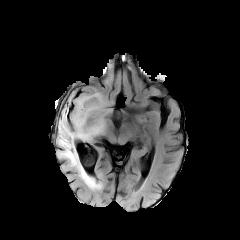
FLAIR magnetic resonance.
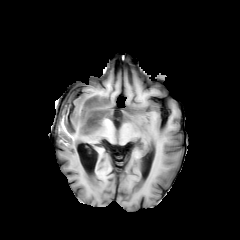
T1-weighted magnetic resonance of the same slice.
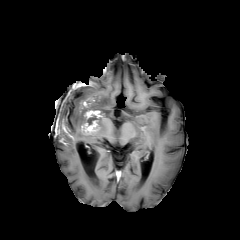
Post-contrast T1-weighted MR of the same slice.
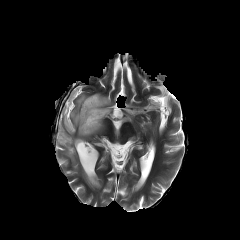
T2-weighted magnetic resonance of the same slice.
Head
{
  "non-enhancing_tumor_core": [
    "box(55, 118, 71, 137)",
    "box(81, 98, 99, 124)"
  ],
  "enhancing_tumor": [
    "box(84, 110, 101, 119)",
    "box(83, 98, 94, 108)",
    "box(81, 120, 99, 133)"
  ],
  "edema": [
    "box(56, 92, 102, 189)"
  ]
}